Image width 340 mm; Abdomen; Slice 15 of 24; CT; 512x512

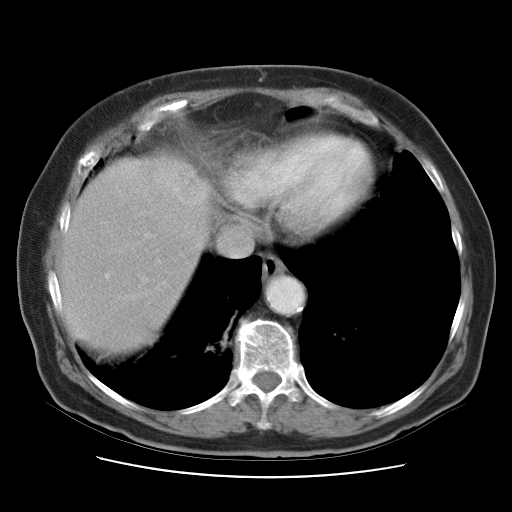

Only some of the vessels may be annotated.
The liver tumor is bounded by 150 159 208 200. 4 hepatic vessel regions appear at 146 233 151 237, 219 232 252 256, 156 281 166 290, 187 231 193 233.